512x512 px; CT

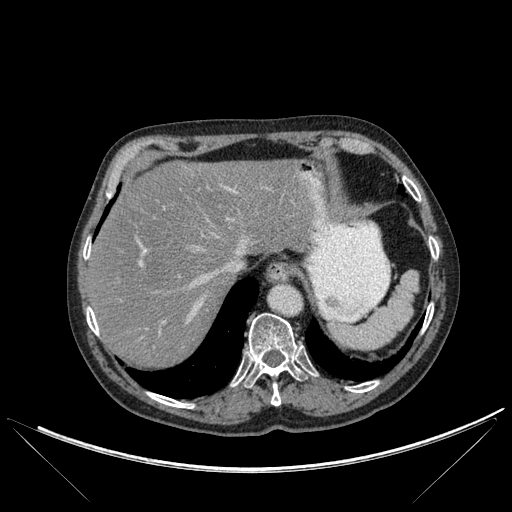
Segmented structures:
* liver: bbox(87, 160, 311, 368)
* lung: bbox(126, 277, 258, 398); bbox(102, 202, 112, 220); bbox(305, 319, 422, 380)
* bone: bbox(347, 381, 378, 392); bbox(83, 241, 90, 258); bbox(402, 176, 420, 200); bbox(422, 303, 433, 331); bbox(147, 392, 192, 408); bbox(86, 307, 98, 334); bbox(271, 383, 280, 405); bbox(231, 313, 316, 386); bbox(429, 237, 438, 258)